Slice 106/155. Image size 240x240. Head.
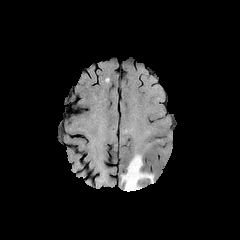
FLAIR MR.
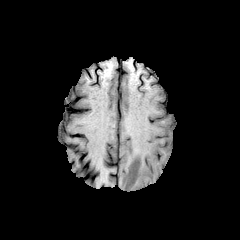
Same slice, T1-weighted MR.
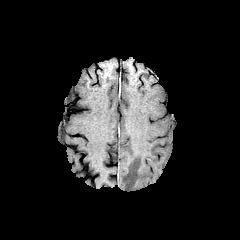
Post-contrast T1-weighted MR of the same slice.
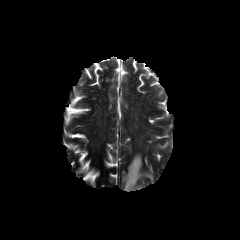
T2-weighted MR.
{
  "edema": [
    "rect(121, 155, 153, 191)"
  ]
}